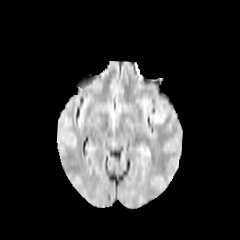
FLAIR MR.
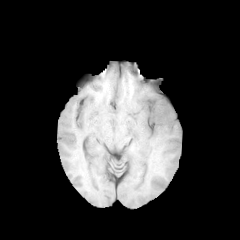
Same slice, T1-weighted MR image.
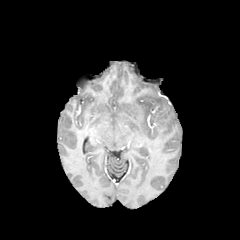
Post-contrast T1-weighted magnetic resonance of the same slice.
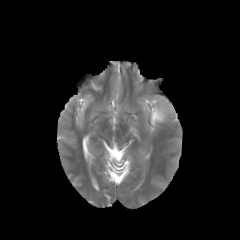
T2-weighted magnetic resonance.
Head
Edema at [153, 107, 170, 125].